Chest. CT image. Field of view 434x434 mm.

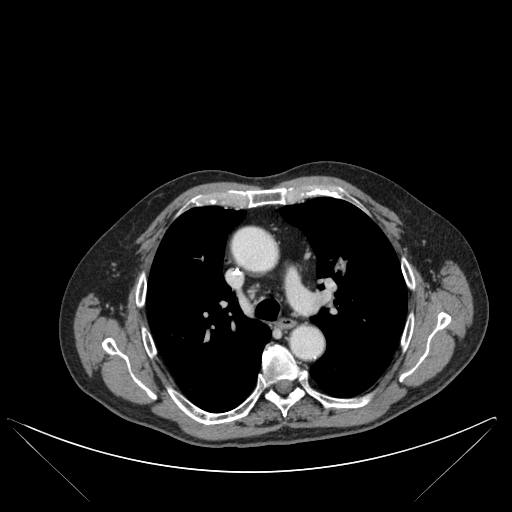

Bone = box(142, 328, 155, 356); box(238, 188, 288, 207); box(400, 312, 450, 380); box(102, 338, 156, 398); box(136, 274, 146, 306); box(401, 315, 413, 349); box(401, 258, 414, 288); box(266, 388, 303, 416); box(168, 345, 369, 424).
Lung = box(280, 197, 406, 397); box(147, 206, 279, 412).